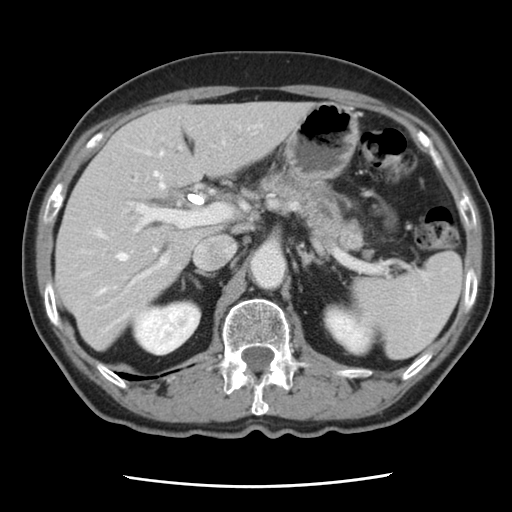

CT scan slice.
Pancreas: bounding box 257,171,365,250.